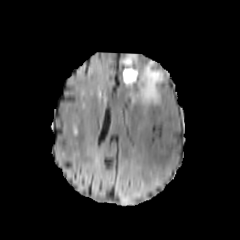
FLAIR MRI.
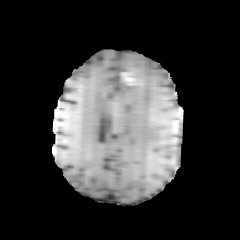
T1-weighted MR image of the same slice.
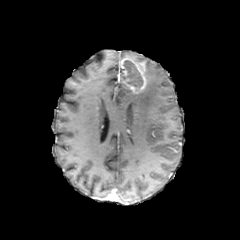
Post-contrast T1-weighted MR.
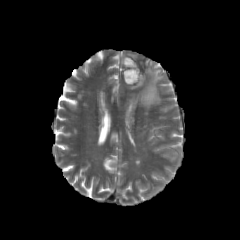
T2-weighted MR image of the same slice.
Image size 240x240. Head.
2 edema regions are bounded by left=128, top=61, right=164, bottom=106; left=125, top=53, right=140, bottom=60. The enhancing tumor appears at left=121, top=57, right=147, bottom=92. The non-enhancing tumor core is bounded by left=122, top=60, right=143, bottom=89.